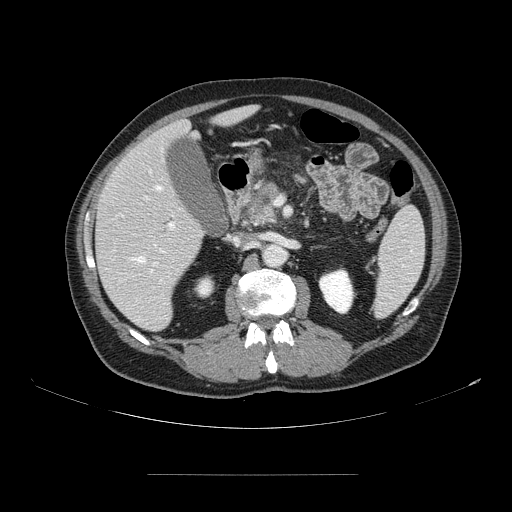 Abdomen. CT. The pancreas is at box(245, 181, 283, 222).